Computed tomography
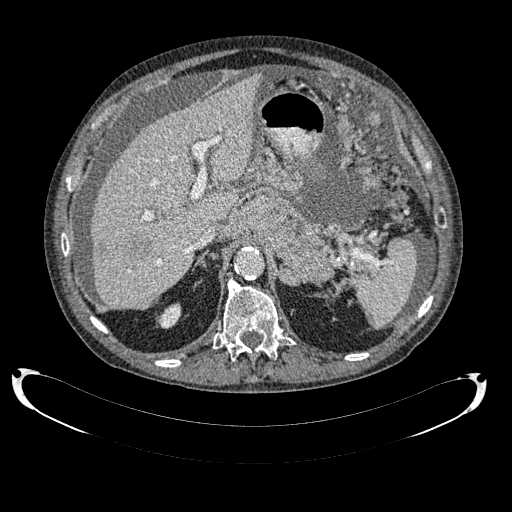 focal_liver_lesion:
  - (left=126, top=236, right=151, bottom=258)
  - (left=145, top=126, right=152, bottom=134)
  - (left=96, top=243, right=104, bottom=252)
liver:
  - (left=90, top=73, right=261, bottom=309)
kidney:
  - (left=159, top=304, right=180, bottom=327)